240x240 px
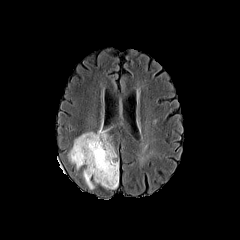
FLAIR MRI.
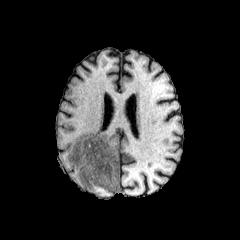
T1-weighted magnetic resonance of the same slice.
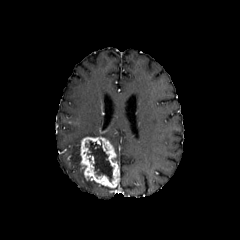
Post-contrast T1-weighted magnetic resonance of the same slice.
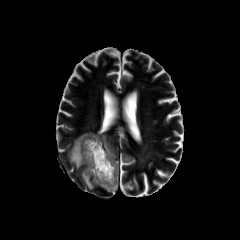
T2-weighted MRI.
Segmented structures:
- edema: (left=68, top=132, right=110, bottom=169), (left=83, top=174, right=94, bottom=189)
- non-enhancing tumor core: (left=85, top=139, right=113, bottom=181)
- enhancing tumor: (left=80, top=136, right=119, bottom=188)